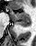 Magnetic resonance, Hippocampus

anterior_hippocampus:
  - {"x1": 9, "y1": 8, "x2": 30, "y2": 21}
posterior_hippocampus:
  - {"x1": 15, "y1": 22, "x2": 30, "y2": 27}